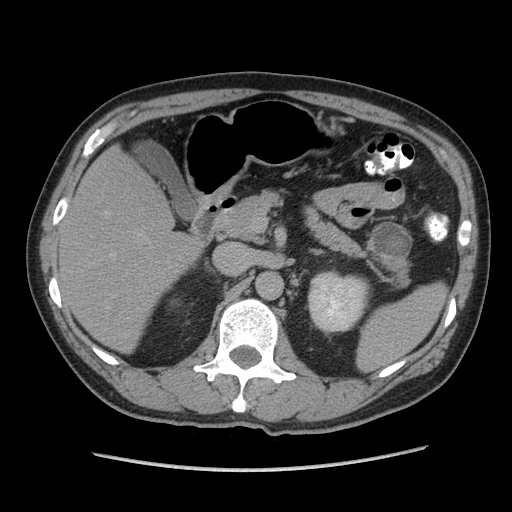
Image size 512x512, CT scan slice

Pancreas: box=[211, 190, 286, 240]; box=[304, 208, 370, 257].